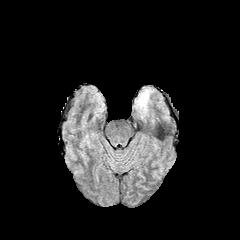
FLAIR MR.
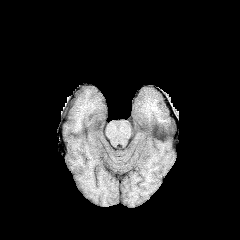
T1-weighted magnetic resonance of the same slice.
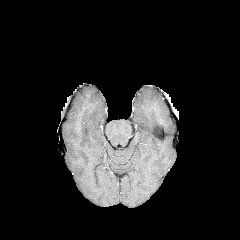
Post-contrast T1-weighted MR.
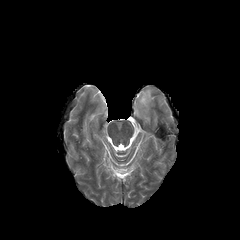
T2-weighted magnetic resonance.
Head
edema: rect(137, 95, 149, 112)